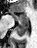 MRI; Hippocampus
<segmentation>
  <posterior_hippocampus>[14,23,28,36]</posterior_hippocampus>
  <anterior_hippocampus>[9,10,28,22]</anterior_hippocampus>
</segmentation>